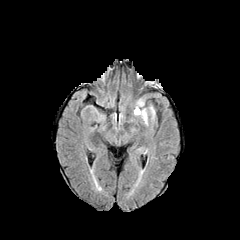
FLAIR MRI.
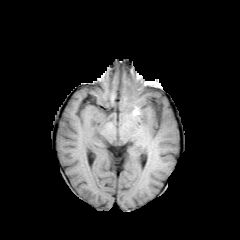
T1-weighted magnetic resonance.
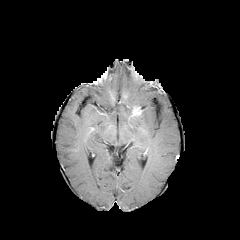
Post-contrast T1-weighted MR of the same slice.
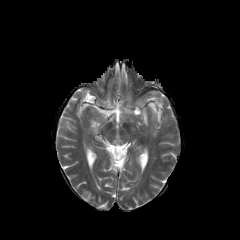
Same slice, T2-weighted magnetic resonance.
Brain.
Enhancing tumor: box(132, 107, 141, 115).
Edema: box(136, 110, 147, 123).